MR image; Field of view 400 mm wide, 1.37 mm slice spacing; Cardiac; Slice 73/120

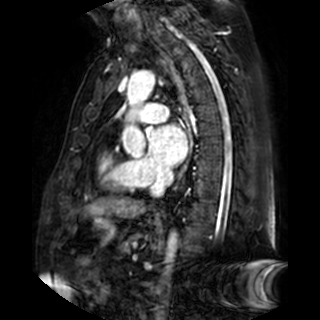 Left atrium: bounding box l=150, t=126, r=186, b=164.